FLAIR MRI.
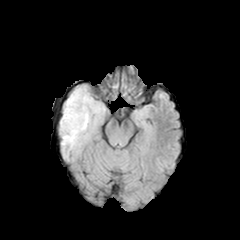
T1-weighted MR image.
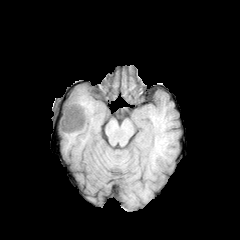
Post-contrast T1-weighted MRI.
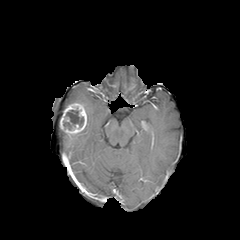
T2-weighted MR image.
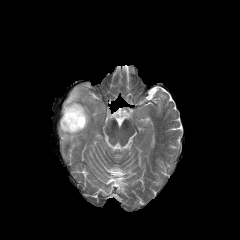
240x240
<segmentation>
  <edema>rect(60, 85, 105, 158)</edema>
  <non-enhancing_tumor_core>rect(66, 110, 83, 126)</non-enhancing_tumor_core>
  <enhancing_tumor>rect(60, 102, 86, 135)</enhancing_tumor>
</segmentation>